CT, Slice 16/84, 512x512, Abdomen

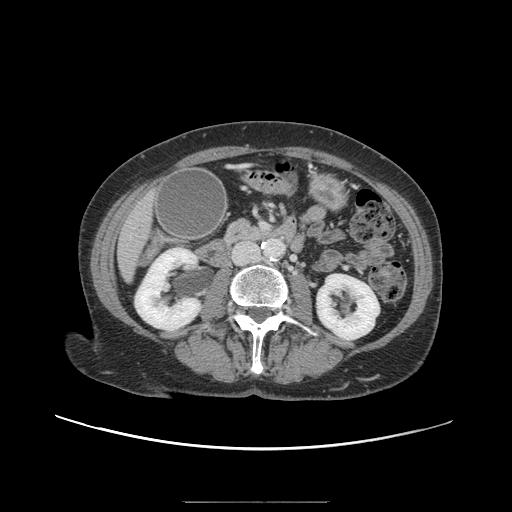
Pancreas — box(225, 220, 267, 244).